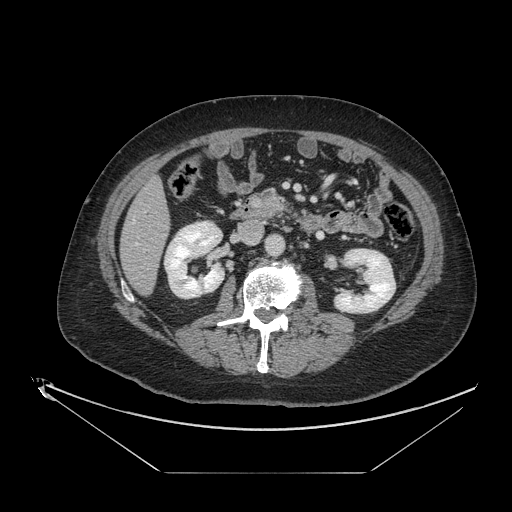
CT image; Abdomen

pancreas:
  - 253:194:283:216